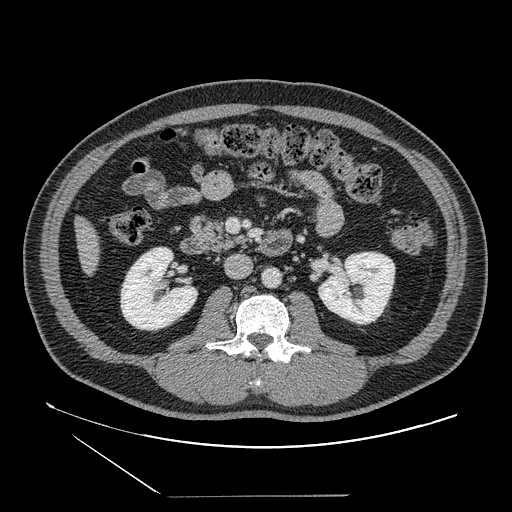
Computed tomography. The pancreas is located at (188,215,235,252).